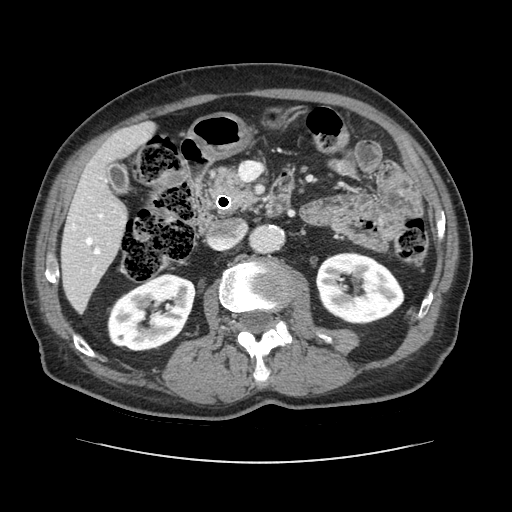 512x512; CT
pancreatic_tumor:
  - (x1=230, y1=188, x2=244, y2=198)
pancreas:
  - (x1=211, y1=166, x2=255, y2=207)